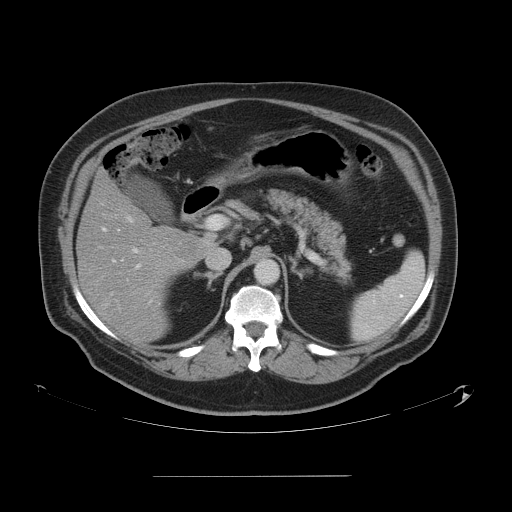

CT image. Image size 512x512.

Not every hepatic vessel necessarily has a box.
5 hepatic vessel regions appear at <bbox>136, 264, 139, 268</bbox>, <bbox>133, 248, 137, 252</bbox>, <bbox>102, 228, 105, 230</bbox>, <bbox>110, 292, 112, 294</bbox>, <bbox>112, 260, 115, 261</bbox>.